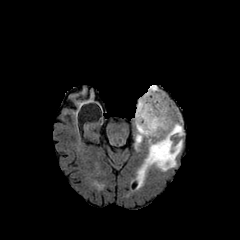
FLAIR magnetic resonance.
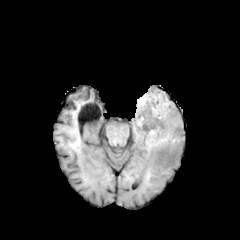
T1-weighted MR.
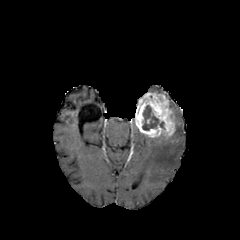
Post-contrast T1-weighted magnetic resonance.
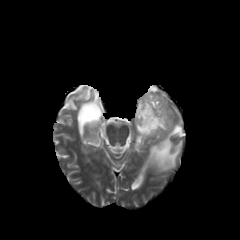
T2-weighted MR image of the same slice.
Brain | Image size 240x240
The enhancing tumor appears at [135,91,175,137]. 3 edema regions are located at [135,110,184,188], [148,85,160,92], [134,125,147,151]. The non-enhancing tumor core appears at [142,105,158,130].